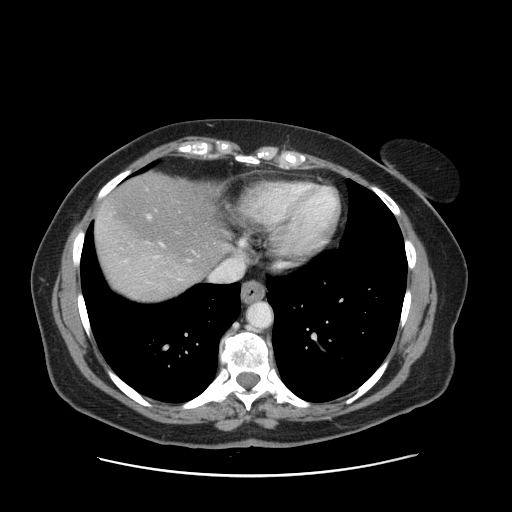 CT slice | Image size 512x512
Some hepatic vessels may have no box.
Hepatic vessel at (x1=147, y1=215, x2=151, y2=218).